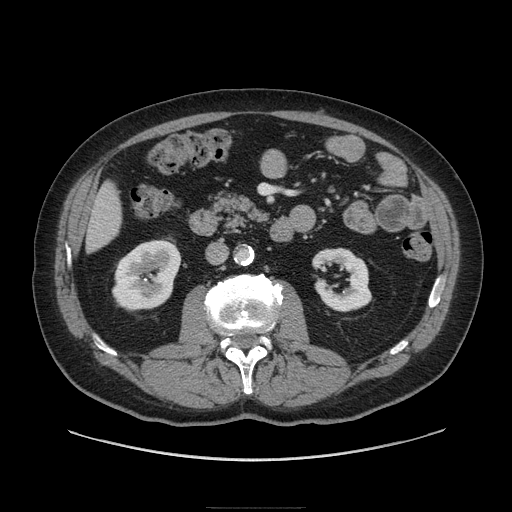 512x512; CT image
The pancreas lies within l=213, t=190, r=269, b=229.